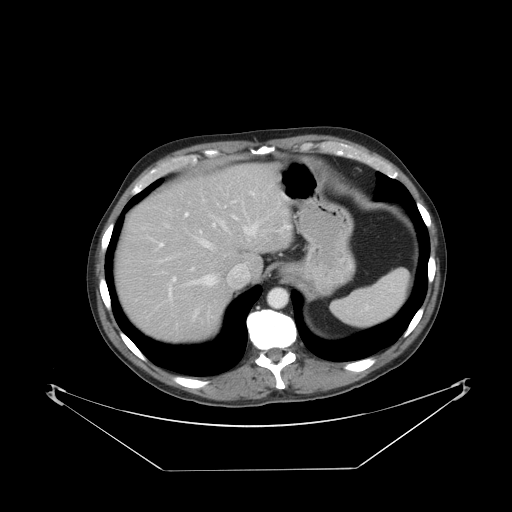
Abdomen. CT. 512x512.

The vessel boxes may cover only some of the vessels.
The largest 15 hepatic vessel regions (of 20) appear at 244, 221, 261, 235; 191, 267, 194, 270; 165, 224, 167, 227; 147, 236, 163, 249; 185, 212, 188, 216; 251, 192, 254, 196; 183, 275, 217, 285; 168, 285, 172, 301; 279, 222, 289, 231; 211, 215, 227, 230; 242, 202, 245, 214; 199, 238, 212, 248; 172, 277, 175, 280; 232, 215, 238, 219; 192, 309, 198, 320.